Slice 498/565; CT slice; Thorax
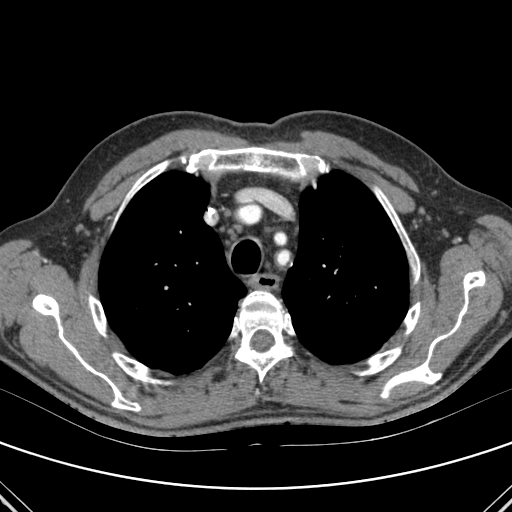 lung: 98, 171, 246, 374; 282, 170, 408, 364 | bone: 381, 271, 485, 397; 88, 295, 105, 336; 404, 302, 420, 334; 112, 352, 161, 383; 360, 347, 401, 375; 374, 187, 419, 283; 117, 161, 169, 218; 32, 294, 140, 411; 180, 147, 328, 178; 231, 291, 294, 381